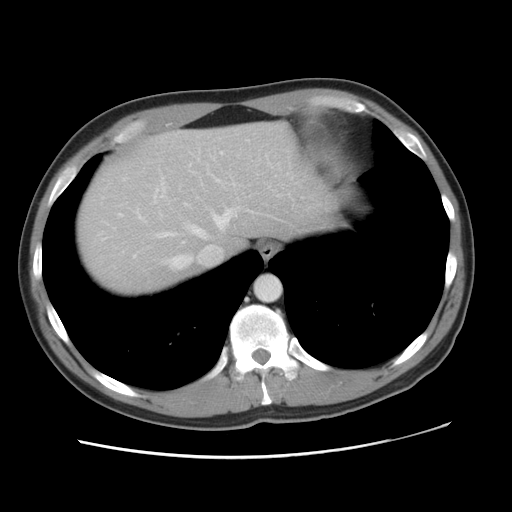 CT, Abdomen
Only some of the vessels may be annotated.
hepatic vessel: (left=119, top=213, right=121, bottom=215), (left=168, top=255, right=190, bottom=267), (left=154, top=189, right=162, bottom=198), (left=140, top=219, right=144, bottom=220), (left=154, top=231, right=175, bottom=237), (left=214, top=209, right=235, bottom=226), (left=185, top=224, right=207, bottom=238)